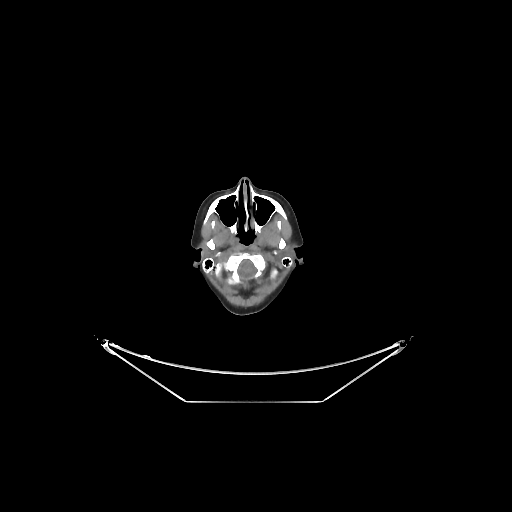
CT slice; Brain
The brain is bounded by (x1=237, y1=259, x2=257, y2=280).